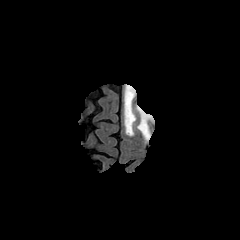
FLAIR MR.
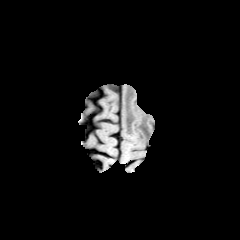
T1-weighted MR.
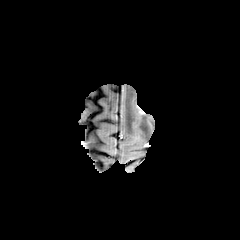
Post-contrast T1-weighted MR.
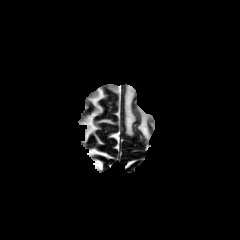
T2-weighted MRI.
Head; 240x240 px
edema: region(123, 84, 154, 143)